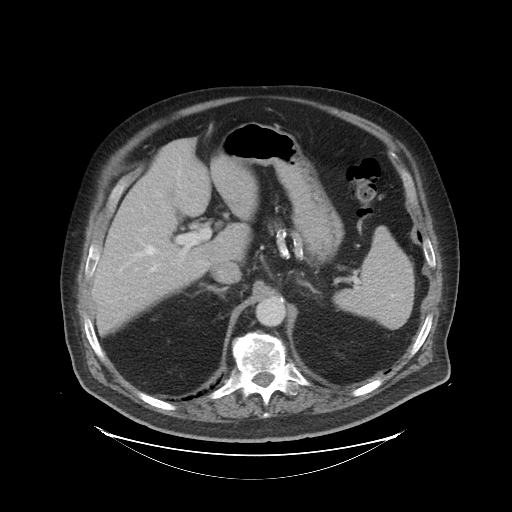
512x512 px. Computed tomography.
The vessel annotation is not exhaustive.
Hepatic vessel: bounding box bbox=[145, 246, 154, 254]; bbox=[181, 247, 187, 254]; bbox=[153, 264, 157, 269]; bbox=[136, 254, 142, 255].